Abdomen | CT scan slice

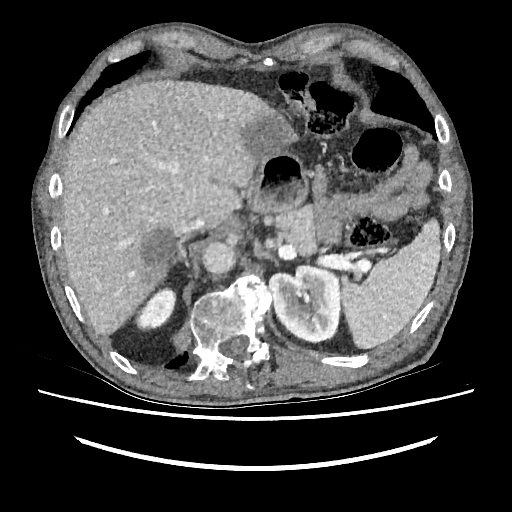 liver_lesion:
  - <bbox>239, 112, 293, 156</bbox>
  - <bbox>138, 229, 173, 286</bbox>
kidney:
  - <bbox>139, 290, 174, 326</bbox>
  - <bbox>269, 266, 339, 341</bbox>
liver:
  - <bbox>62, 80, 277, 333</bbox>